CT slice; Image size 512x512 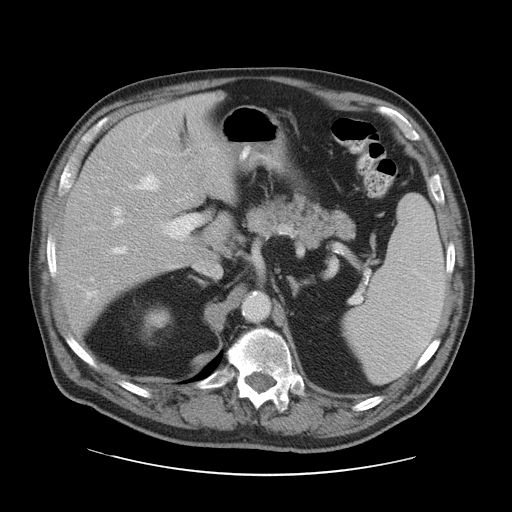 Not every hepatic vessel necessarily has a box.
9 hepatic vessel regions are bounded by box(114, 218, 122, 225); box(92, 278, 93, 280); box(165, 216, 198, 239); box(177, 199, 179, 201); box(135, 174, 157, 189); box(114, 247, 125, 252); box(88, 291, 96, 294); box(130, 186, 133, 188); box(113, 206, 120, 216).